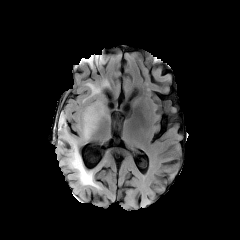
FLAIR magnetic resonance.
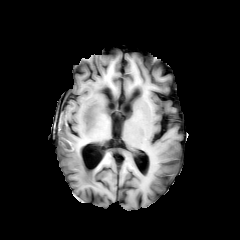
T1-weighted MR.
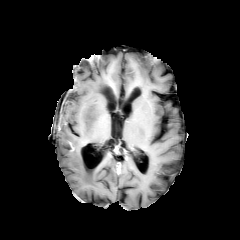
Post-contrast T1-weighted MR image.
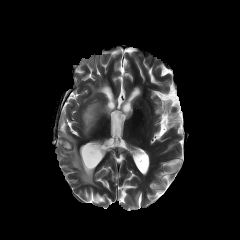
T2-weighted MR image.
240x240 px | Brain
edema: box(83, 106, 97, 139); box(87, 83, 99, 93); box(57, 112, 98, 187)